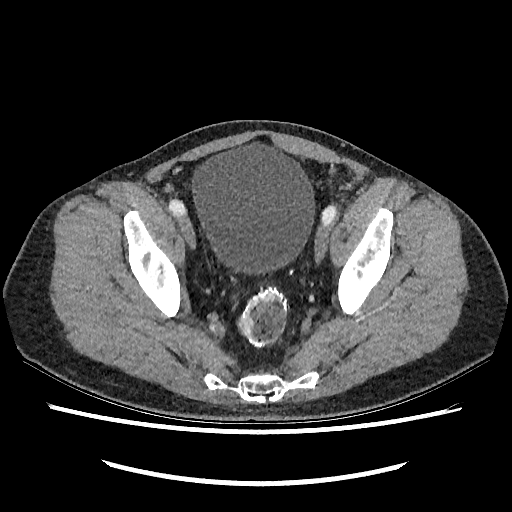
CT image. Lower abdomen.
urinary bladder: rect(191, 140, 314, 274)